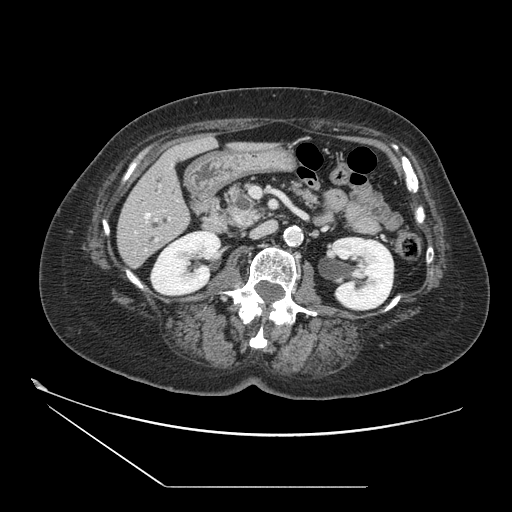

512x512 px; Computed tomography
The pancreatic tumor is located at bbox=[235, 212, 255, 225]. 2 pancreas regions appear at bbox=[291, 186, 316, 204]; bbox=[226, 186, 258, 227].